CT
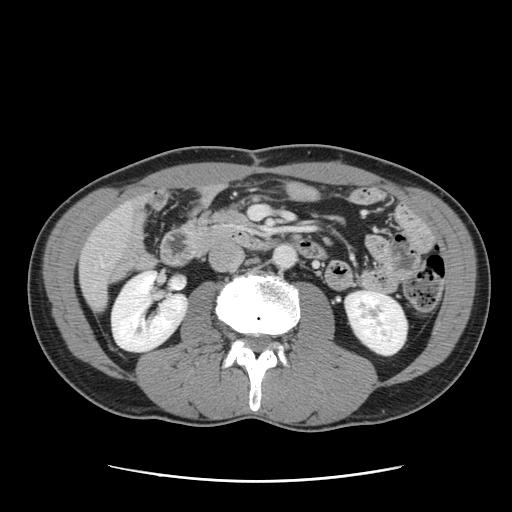

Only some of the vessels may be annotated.
The hepatic vessel is at <bbox>101, 264, 102, 266</bbox>.